Slice 16/42, Liver, CT image
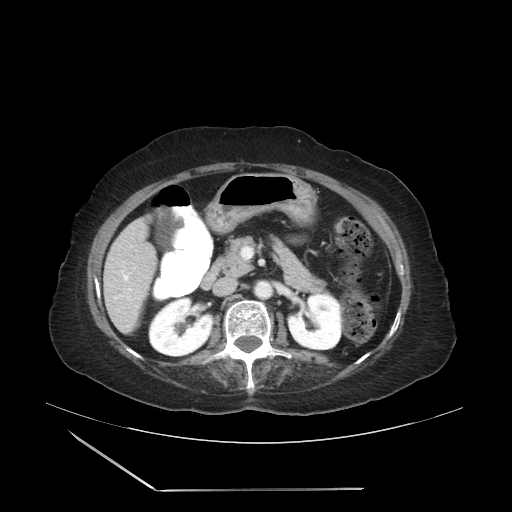 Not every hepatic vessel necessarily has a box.
The liver tumor appears at x1=123, y1=287, x2=145, y2=305. 3 hepatic vessel regions are bounded by x1=114, y1=289, x2=128, y2=299; x1=121, y1=266, x2=130, y2=281; x1=130, y1=245, x2=131, y2=247.